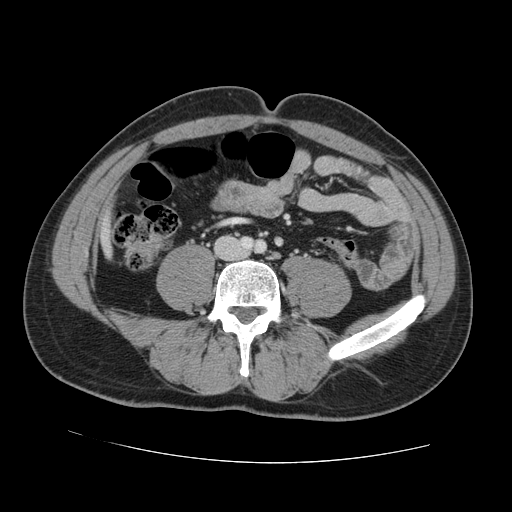
512x512 px; CT scan slice
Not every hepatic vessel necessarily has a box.
The hepatic vessel is bounded by bbox(103, 235, 105, 240).